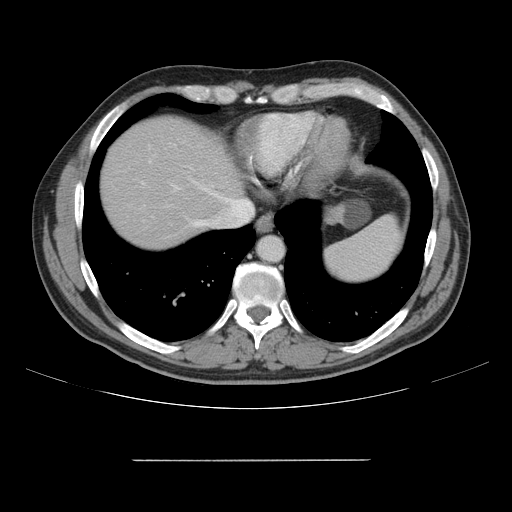

CT image.

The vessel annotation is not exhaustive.
{
  "hepatic_vessel": [
    "(x1=149, y1=160, x2=150, y2=161)",
    "(x1=188, y1=219, x2=201, y2=226)",
    "(x1=141, y1=182, x2=143, y2=183)"
  ]
}